Field of view 400 mm wide, 1.37 mm slice spacing. Slice 49 of 100. MRI slice.

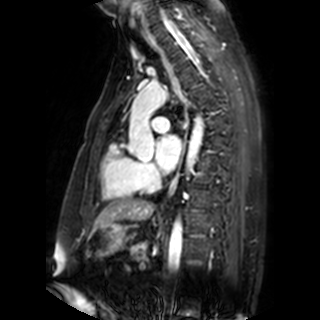 The left atrium lies within {"x1": 155, "y1": 135, "x2": 181, "y2": 172}.